Image size 240x240 | Slice 39 of 155
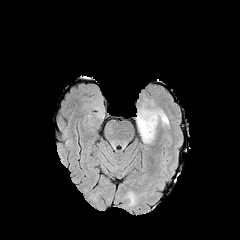
FLAIR MR.
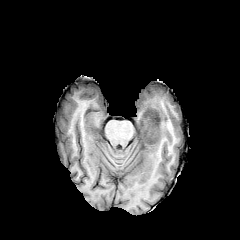
T1-weighted MR image.
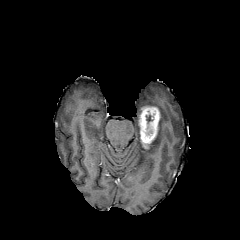
Post-contrast T1-weighted MR image.
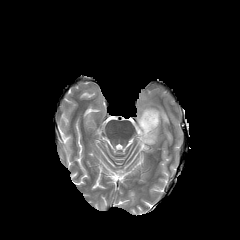
T2-weighted MR of the same slice.
Findings:
* non-enhancing tumor core: x1=146 y1=113 x2=153 y2=129
* edema: x1=159 y1=110 x2=168 y2=125, x1=135 y1=109 x2=141 y2=127
* enhancing tumor: x1=139 y1=107 x2=159 y2=147